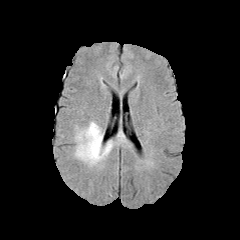
FLAIR magnetic resonance.
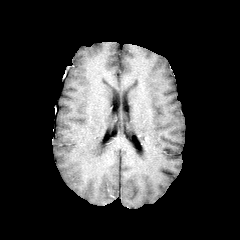
T1-weighted MR.
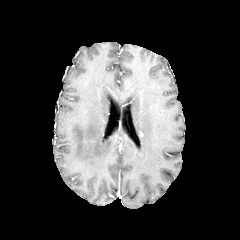
Post-contrast T1-weighted MRI.
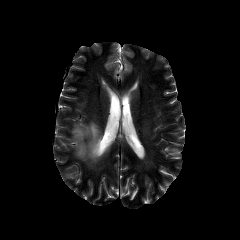
T2-weighted MR of the same slice.
Brain
<segmentation>
  <edema>72, 120, 113, 166</edema>
</segmentation>